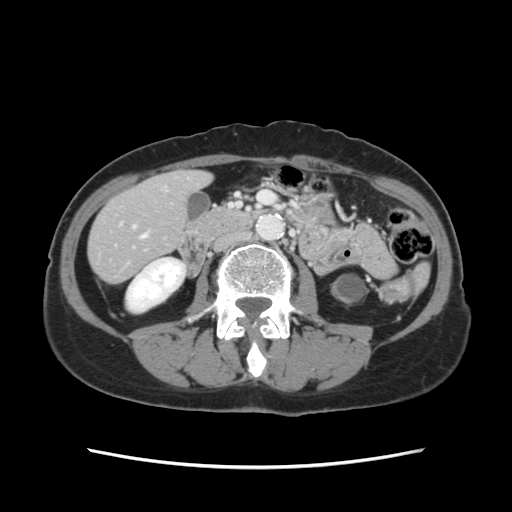
Image size 512x512 | CT image
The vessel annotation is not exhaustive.
hepatic_vessel:
  - (132, 226, 135, 228)
  - (141, 234, 146, 237)